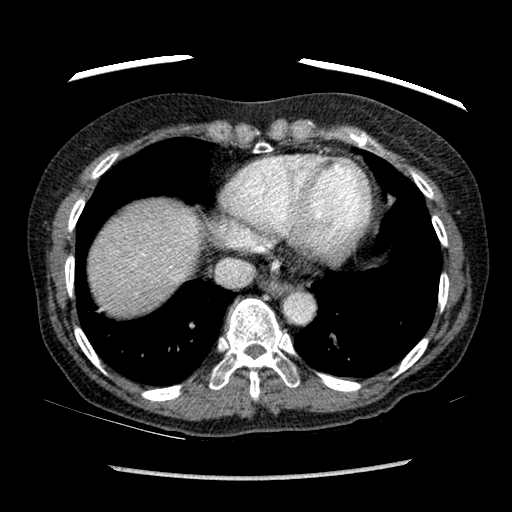
CT | Liver

{
  "liver": [
    "bbox(91, 203, 200, 314)"
  ]
}